MRI | Hippocampus | Image width 37 mm 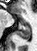

* posterior hippocampus: 17:26:30:39